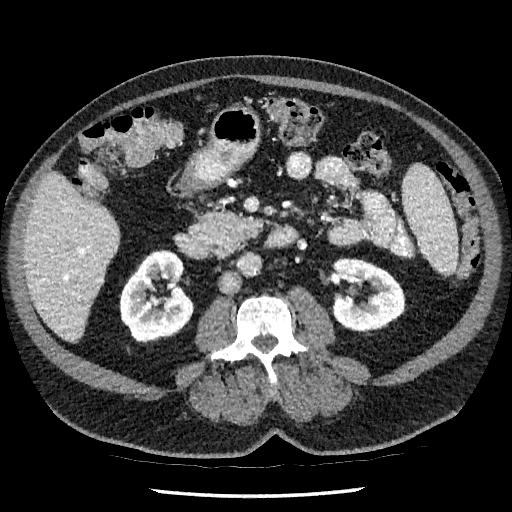
CT slice, Image size 512x512
kidney:
  - 121,251,192,340
  - 331,259,403,330
liver:
  - 24,171,119,341